Field of view 472x472 mm, Slice 417/845, CT slice
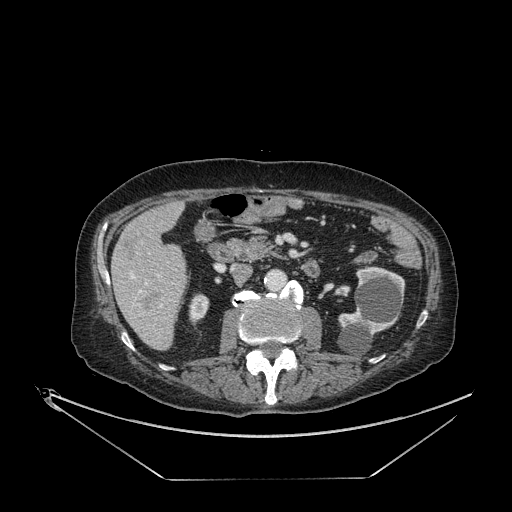 Focal liver lesion — {"x1": 122, "y1": 238, "x2": 137, "y2": 257}, {"x1": 144, "y1": 291, "x2": 161, "y2": 310}.
Kidney — {"x1": 335, "y1": 286, "x2": 349, "y2": 295}, {"x1": 190, "y1": 295, "x2": 208, "y2": 321}, {"x1": 324, "y1": 283, "x2": 333, "y2": 290}, {"x1": 338, "y1": 307, "x2": 395, "y2": 334}, {"x1": 356, "y1": 267, "x2": 404, "y2": 295}.
Liver — {"x1": 112, "y1": 202, "x2": 185, "y2": 349}.